Head. 240x240.
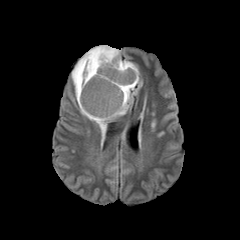
FLAIR magnetic resonance.
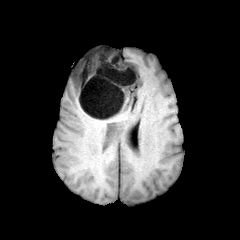
T1-weighted MR.
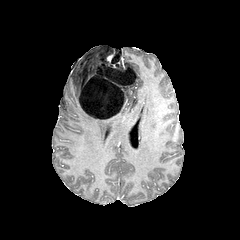
Same slice, post-contrast T1-weighted MR image.
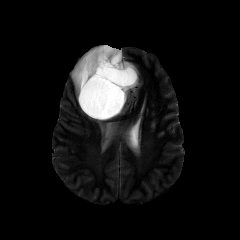
Same slice, T2-weighted MR image.
The non-enhancing tumor core is bounded by x1=78, y1=47, x2=136, y2=119. 3 edema regions are bounded by x1=117, y1=57, x2=141, y2=116; x1=71, y1=45, x2=122, y2=104; x1=79, y1=106, x2=116, y2=141.